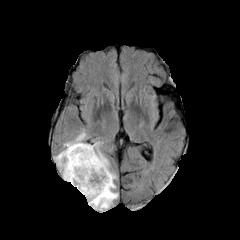
FLAIR MR.
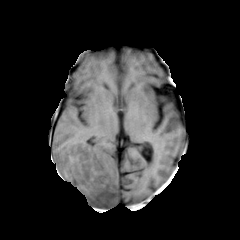
T1-weighted MRI.
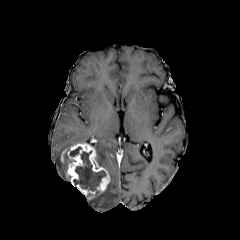
Post-contrast T1-weighted MRI of the same slice.
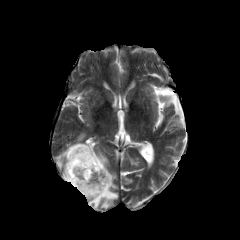
Same slice, T2-weighted MR image.
240x240 | Brain
Enhancing tumor: bounding box {"x1": 60, "y1": 142, "x2": 110, "y2": 199}.
Edema: bounding box {"x1": 88, "y1": 141, "x2": 117, "y2": 210}, {"x1": 54, "y1": 132, "x2": 92, "y2": 181}.
Non-enhancing tumor core: bounding box {"x1": 70, "y1": 148, "x2": 79, "y2": 156}, {"x1": 73, "y1": 152, "x2": 105, "y2": 190}.